CT image; Image width 380 mm

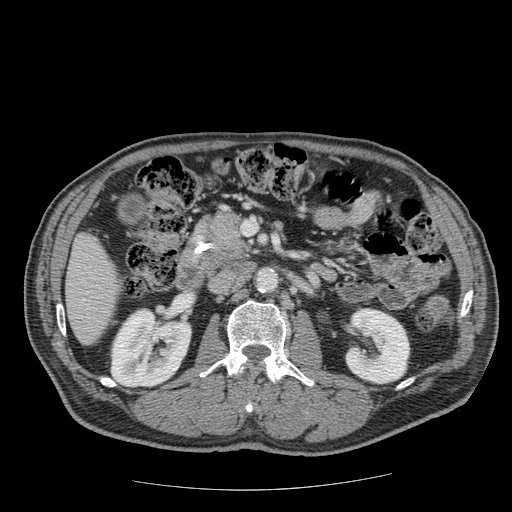

{"pancreatic_tumor": ["x1=187, y1=211, x2=249, y2=270"], "pancreas": ["x1=180, y1=212, x2=253, y2=273"]}